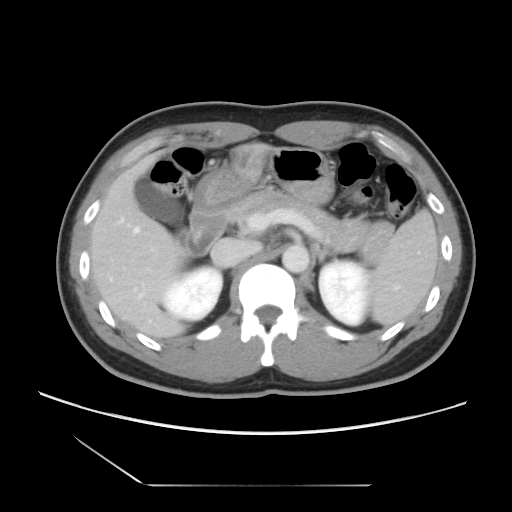
512x512, Computed tomography

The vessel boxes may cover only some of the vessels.
Liver tumor = x1=232, y1=145, x2=269, y2=174.
Hepatic vessel = x1=135, y1=228, x2=138, y2=231.